Slice index 74 | Lower abdomen | CT 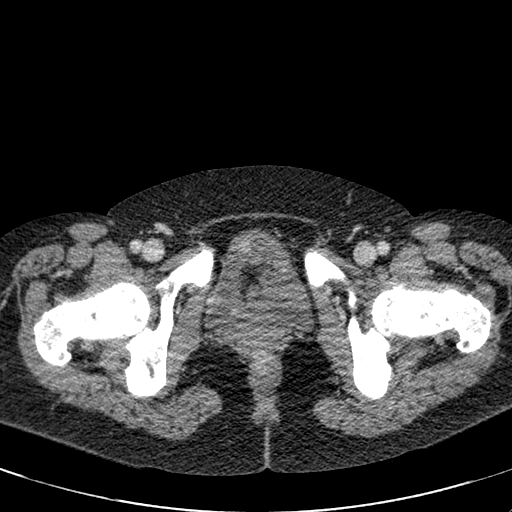 The urinary bladder lies within x1=203 y1=228 x2=313 y2=333.